Slice 319/466; Abdomen; Computed tomography; 512x512; Image width 344 mm

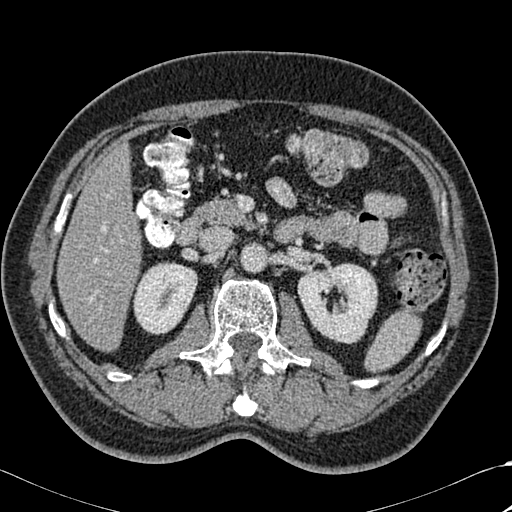
kidney:
  - [x1=298, y1=264, x2=376, y2=342]
  - [x1=134, y1=264, x2=196, y2=333]
bone:
  - [x1=354, y1=379, x2=376, y2=387]
  - [x1=426, y1=328, x2=444, y2=354]
  - [x1=233, y1=392, x2=256, y2=415]
  - [x1=180, y1=280, x2=309, y2=374]
  - [x1=108, y1=372, x2=130, y2=381]
  - [x1=49, y1=304, x2=64, y2=335]
liver:
  - [x1=58, y1=148, x2=141, y2=349]